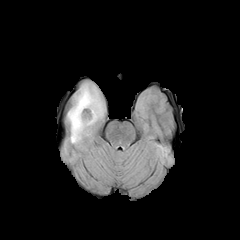
FLAIR magnetic resonance.
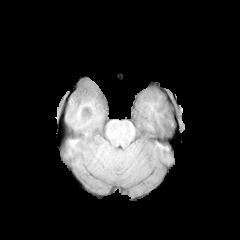
T1-weighted magnetic resonance.
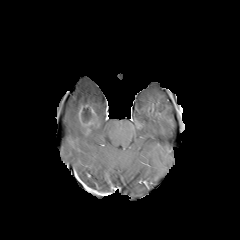
Post-contrast T1-weighted MR of the same slice.
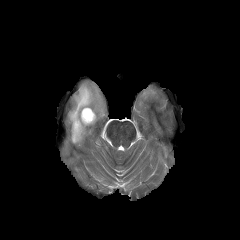
T2-weighted magnetic resonance of the same slice.
Head.
Non-enhancing tumor core: [80, 105, 99, 129].
Edema: [67, 82, 105, 145].